Slice 86/168 | CT slice | Abdomen 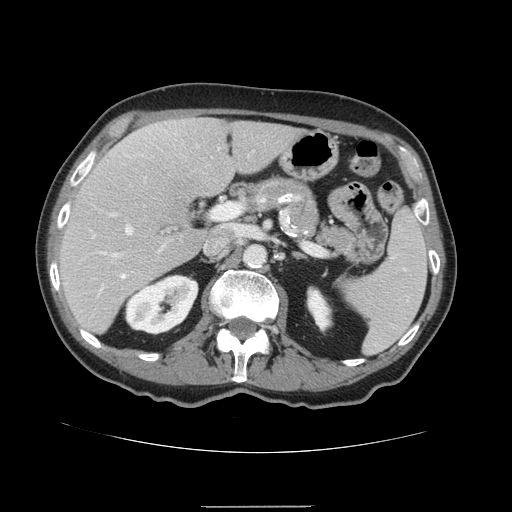

Spleen: box(339, 209, 428, 353).